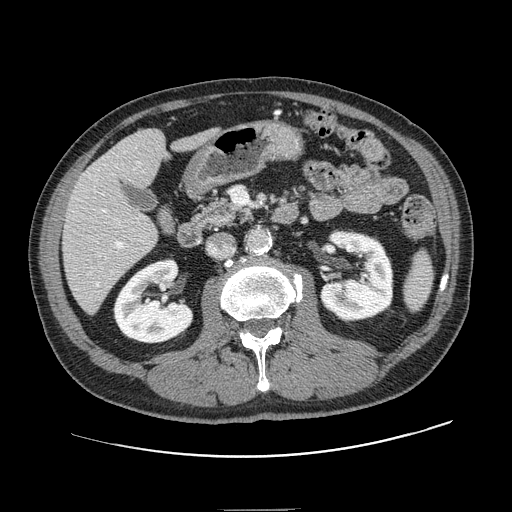 CT image
{"pancreas": ["(194,196,249,229)"]}